FLAIR MR.
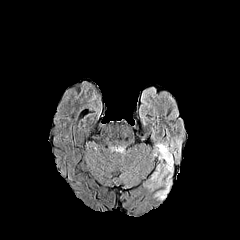
T1-weighted MR.
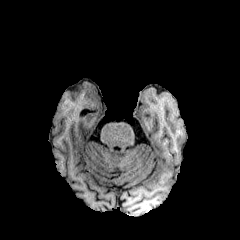
Post-contrast T1-weighted magnetic resonance.
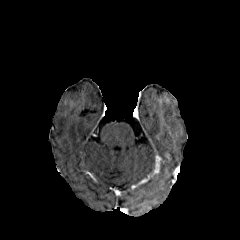
T2-weighted MRI.
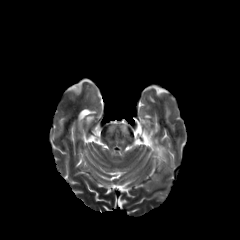
<segmentation>
  <edema>[x1=160, y1=159, x2=173, y2=172], [x1=147, y1=169, x2=165, y2=185]</edema>
  <enhancing_tumor>[x1=149, y1=155, x2=161, y2=176], [x1=159, y1=149, x2=172, y2=160]</enhancing_tumor>
</segmentation>